512x512; Abdomen; CT scan slice; Field of view 393x393 mm 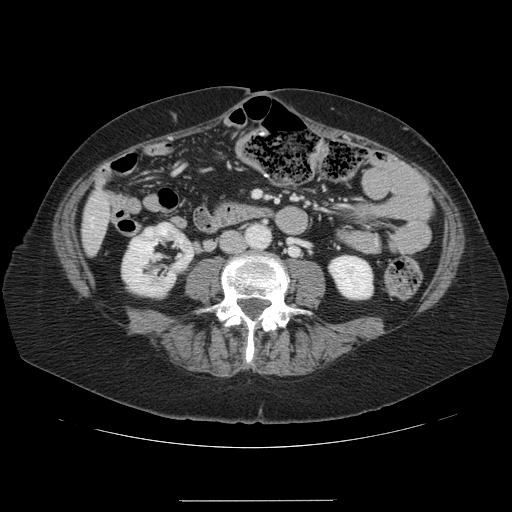 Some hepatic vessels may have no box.
{"hepatic_vessel": ["<box>89,218,91,225</box>"]}